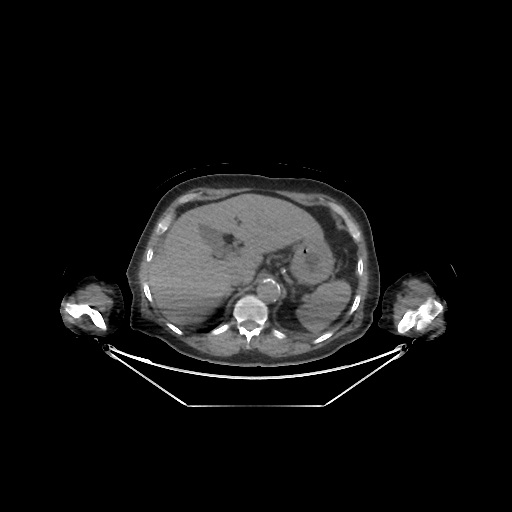 CT scan slice
<segmentation>
  <lung>(196, 318, 221, 332)</lung>
  <liver>(147, 194, 322, 324)</liver>
  <bone>(351, 295, 359, 312), (315, 333, 331, 342), (167, 324, 181, 333), (234, 296, 266, 342), (358, 260, 362, 274), (398, 299, 442, 332), (147, 249, 152, 261), (157, 223, 166, 231), (65, 303, 105, 329), (144, 283, 151, 300), (274, 331, 284, 337), (212, 325, 227, 334)</bone>
</segmentation>